Field of view 382 mm wide, 0.70 mm slice spacing | Slice 537/722 | Computed tomography

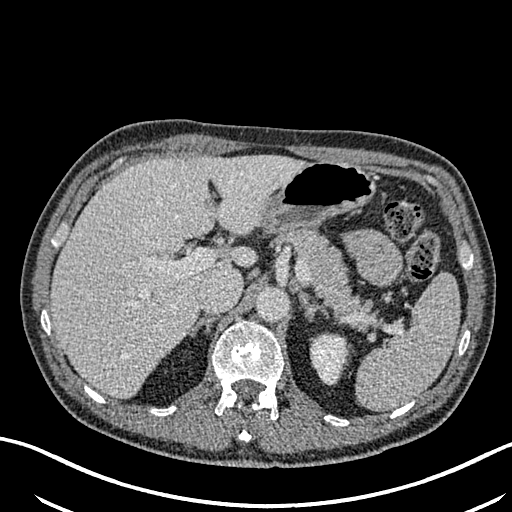
liver: (51, 155, 305, 397) | hepatic lesion: (150, 288, 157, 301), (203, 196, 215, 209) | kidney: (312, 336, 345, 382)